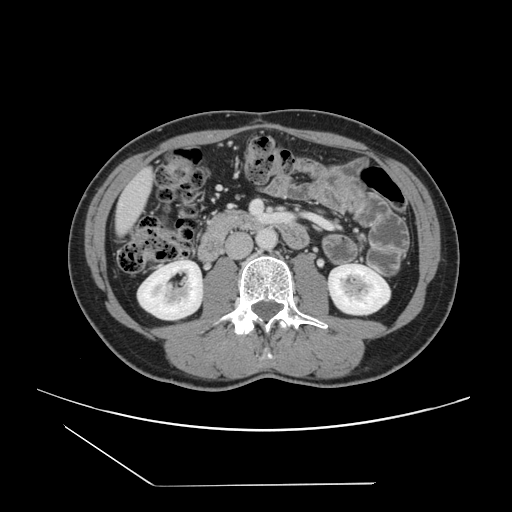 Computed tomography
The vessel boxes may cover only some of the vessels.
Hepatic vessel — box(120, 204, 122, 205).